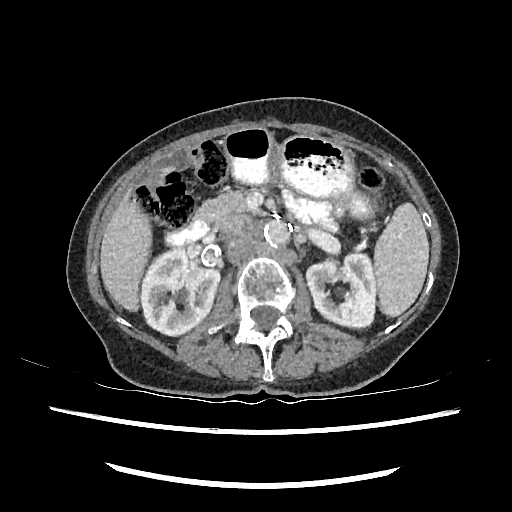

512x512 px | CT slice
kidney:
  - left=141, top=252, right=219, bottom=335
  - left=307, top=253, right=375, bottom=326
liver:
  - left=100, top=192, right=150, bottom=310